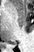
Magnetic resonance

Segmented structures:
- posterior hippocampus: bbox=[10, 42, 16, 44]